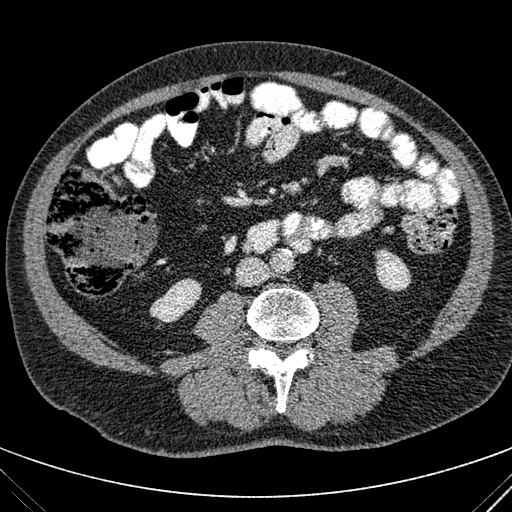

CT image; Image size 512x512; Abdomen
2 kidney regions appear at (150, 279, 201, 322), (375, 250, 410, 290).